CT slice | Slice 415 of 519

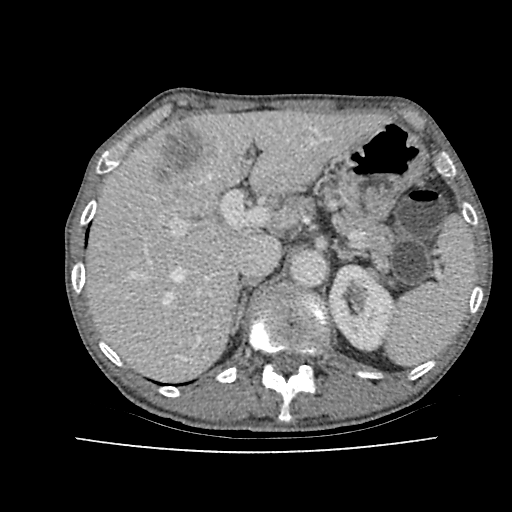

kidney: bbox(330, 268, 392, 348) | liver lesion: bbox(153, 128, 204, 184) | liver: bbox(89, 111, 378, 379)